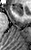

MR image

The anterior hippocampus lies within (left=12, top=6, right=23, bottom=15).